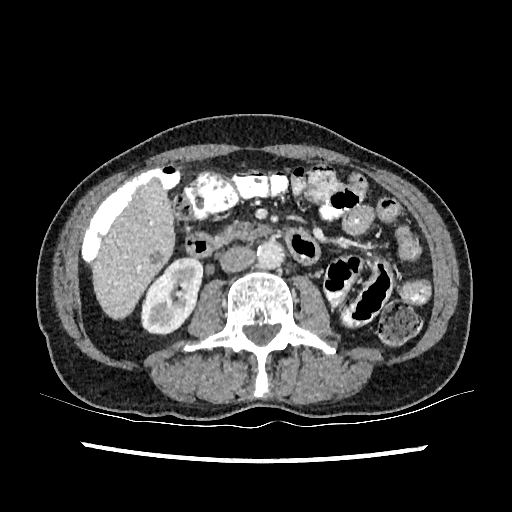

CT scan slice
Kidney at x1=142 y1=259 x2=202 y2=333.
Hepatic lesion at x1=149 y1=251 x2=163 y2=263.
Liver at x1=93 y1=176 x2=172 y2=318.